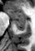 MR. Medial temporal lobe.
Anterior hippocampus at {"x1": 7, "y1": 10, "x2": 25, "y2": 19}.
Posterior hippocampus at {"x1": 13, "y1": 20, "x2": 25, "y2": 30}.